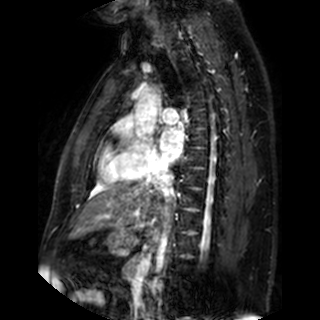

320x320 px | MR image | Heart
Left atrium = box=[159, 128, 183, 163].